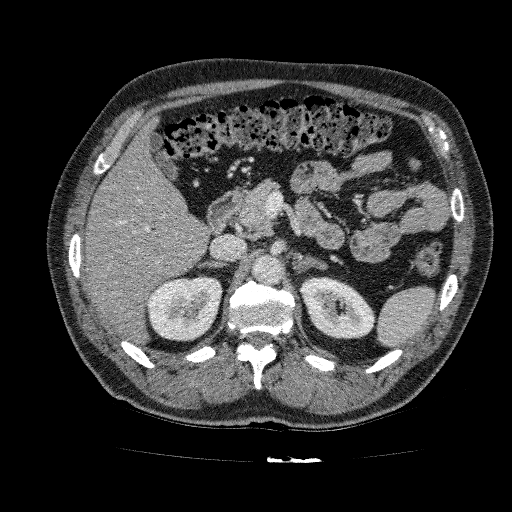

CT scan slice
Kidney: 301, 278, 373, 337; 147, 278, 221, 339.
Liver: 84, 116, 210, 344.